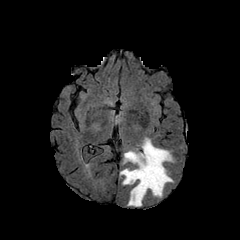
FLAIR MR image.
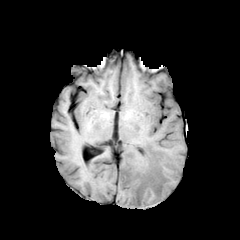
Same slice, T1-weighted MR.
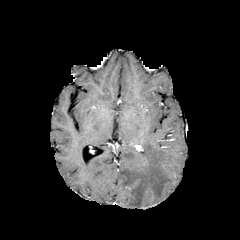
Post-contrast T1-weighted magnetic resonance.
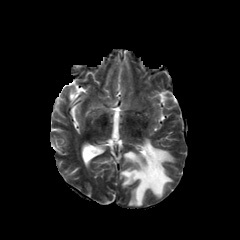
Same slice, T2-weighted MRI.
Head, Image size 240x240
The edema appears at rect(119, 138, 174, 206).